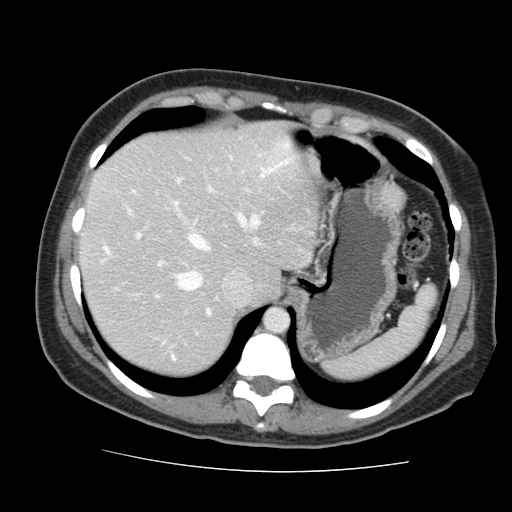
Abdomen, CT slice
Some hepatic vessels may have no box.
14 hepatic vessel regions appear at {"x1": 207, "y1": 310, "x2": 209, "y2": 314}, {"x1": 209, "y1": 188, "x2": 212, "y2": 191}, {"x1": 104, "y1": 247, "x2": 108, "y2": 253}, {"x1": 171, "y1": 356, "x2": 173, "y2": 359}, {"x1": 126, "y1": 207, "x2": 130, "y2": 213}, {"x1": 260, "y1": 159, "x2": 290, "y2": 177}, {"x1": 155, "y1": 296, "x2": 158, "y2": 297}, {"x1": 136, "y1": 234, "x2": 139, "y2": 237}, {"x1": 281, "y1": 146, "x2": 283, "y2": 147}, {"x1": 177, "y1": 179, "x2": 180, "y2": 182}, {"x1": 177, "y1": 272, "x2": 200, "y2": 289}, {"x1": 158, "y1": 262, "x2": 162, "y2": 265}, {"x1": 252, "y1": 239, "x2": 257, "y2": 243}, {"x1": 237, "y1": 215, "x2": 258, "y2": 227}.